Slice 22 of 96, CT image, Lower abdomen, Field of view 424 mm wide, 5.00 mm slice spacing 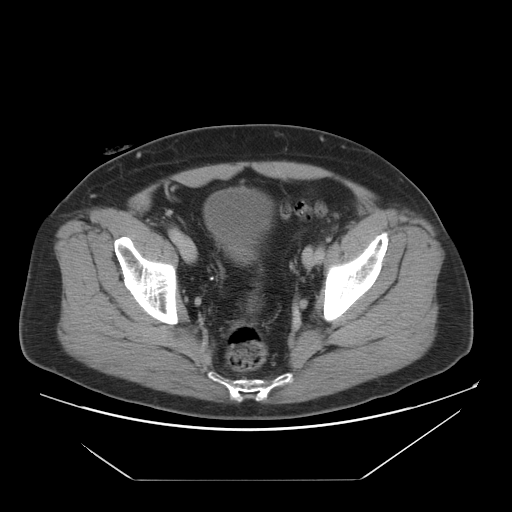

Urinary bladder at <bbox>205, 190, 270, 263</bbox>.